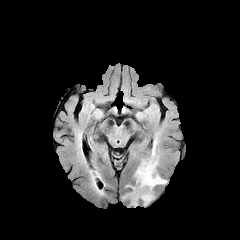
FLAIR MR.
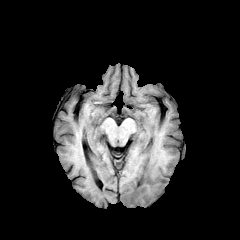
T1-weighted MRI of the same slice.
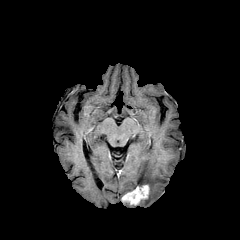
Same slice, post-contrast T1-weighted magnetic resonance.
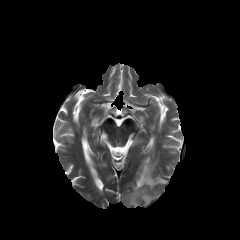
T2-weighted MRI.
The enhancing tumor is bounded by 122, 185, 149, 205. The edema appears at 133, 140, 167, 205.